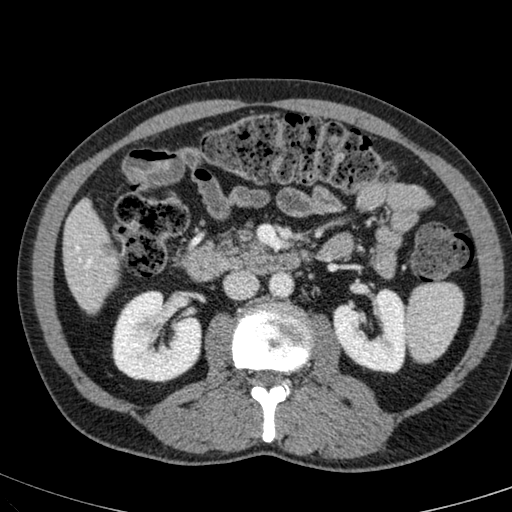

Liver. CT. The focal liver lesion is bounded by (100,242,116,256). The liver appears at (63,203,116,311). 2 kidney regions are located at (335,291,404,370), (114,292,200,380).